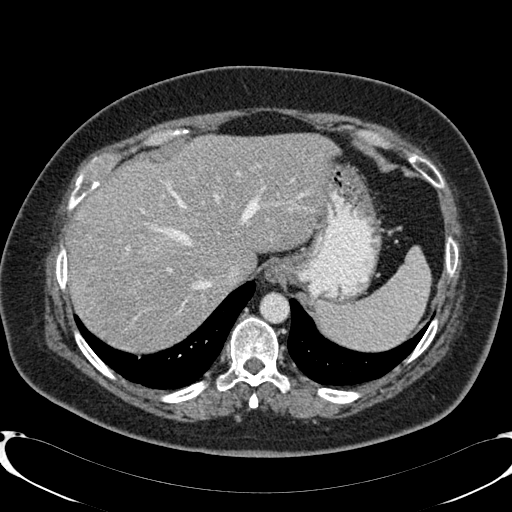

CT scan slice

Liver: l=67, t=134, r=340, b=350.
Focal liver lesion: l=69, t=220, r=88, b=237; l=84, t=274, r=96, b=287; l=116, t=263, r=131, b=287; l=94, t=228, r=104, b=239.